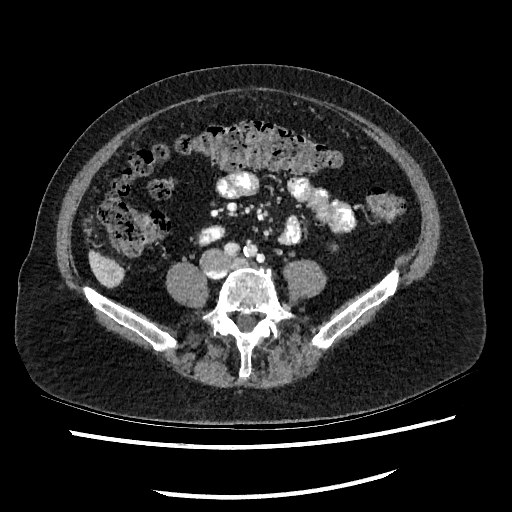 CT slice. <segmentation>
  <liver>89, 253, 122, 285</liver>
</segmentation>